FLAIR MRI.
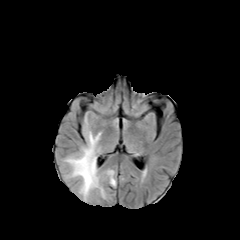
T1-weighted MRI.
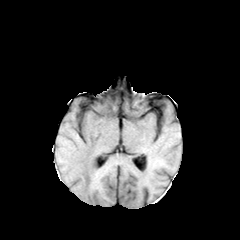
Post-contrast T1-weighted MRI.
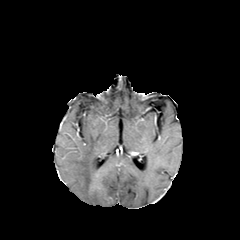
T2-weighted MR.
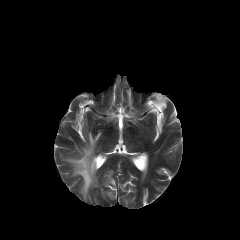
Brain | 240x240 px
2 edema regions are located at (64, 132, 107, 200), (104, 170, 116, 187).